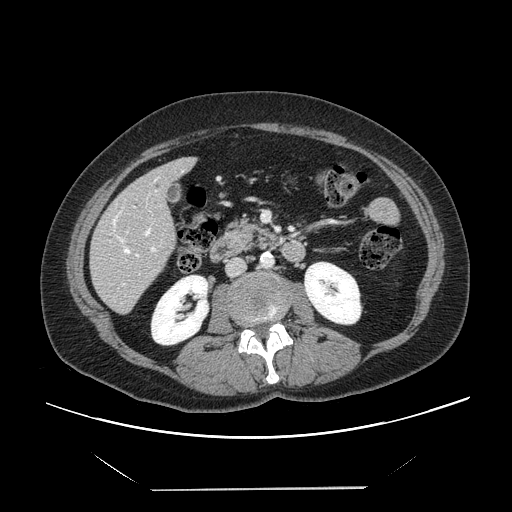 CT image. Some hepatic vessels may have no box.
hepatic vessel: (x1=133, y1=253, x2=139, y2=257), (x1=122, y1=283, x2=125, y2=285), (x1=144, y1=227, x2=151, y2=235), (x1=155, y1=190, x2=157, y2=193), (x1=150, y1=245, x2=156, y2=252), (x1=111, y1=206, x2=132, y2=253)